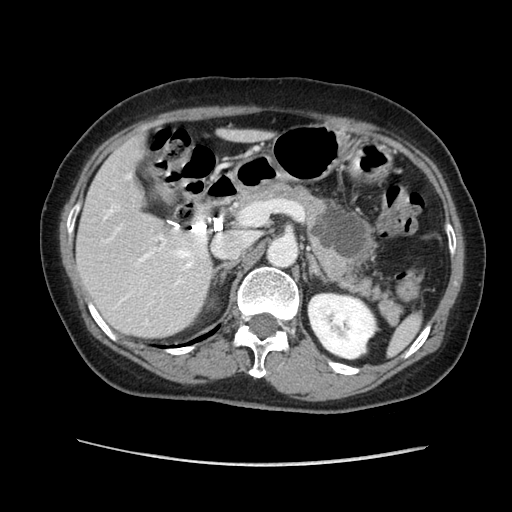

CT slice
Annotated regions:
- pancreatic tumor: 310 205 367 259
- pancreas: 228 180 404 327